Pelvis, CT scan slice 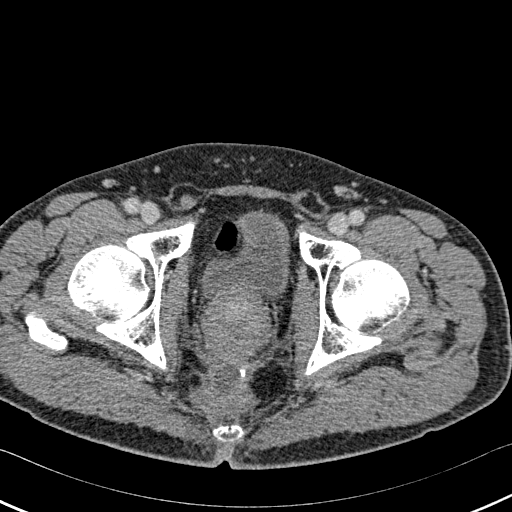 <segmentation>
  <bone>region(299, 232, 409, 375); region(26, 312, 66, 349); region(68, 223, 193, 369); region(212, 425, 246, 440)</bone>
  <urinary_bladder>region(201, 211, 289, 307)</urinary_bladder>
</segmentation>